FLAIR MRI.
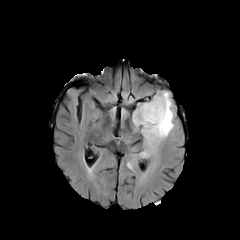
T1-weighted magnetic resonance.
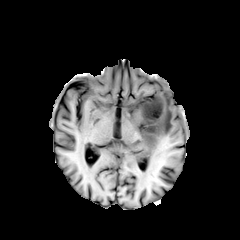
Post-contrast T1-weighted MR image.
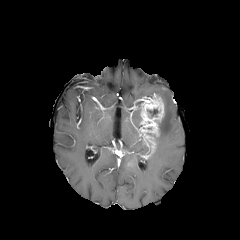
T2-weighted MRI.
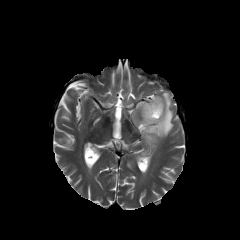
Brain
Enhancing tumor = left=139, top=95, right=164, bottom=142.
Edema = left=132, top=108, right=140, bottom=128; left=151, top=90, right=175, bottom=141.